Abdomen; Field of view 408x408 mm; Computed tomography; 512x512
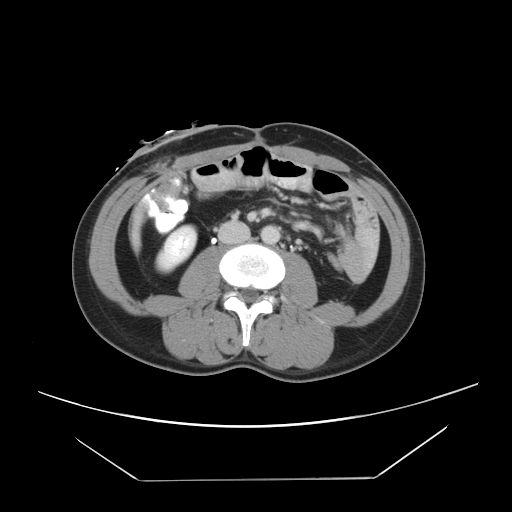
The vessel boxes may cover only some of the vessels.
Hepatic vessel — x1=137, y1=215, x2=138, y2=217.